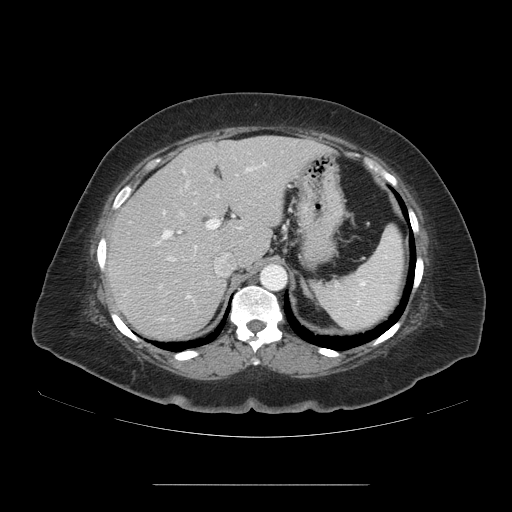

CT slice; Image size 512x512; Liver

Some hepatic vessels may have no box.
Hepatic vessel = rect(186, 296, 189, 298); rect(168, 258, 173, 261); rect(154, 229, 172, 244); rect(180, 212, 183, 215); rect(194, 246, 196, 249); rect(205, 218, 219, 229); rect(182, 170, 186, 173); rect(178, 231, 179, 232); rect(163, 211, 165, 214); rect(185, 181, 188, 187); rect(263, 163, 265, 165); rect(244, 168, 252, 172); rect(215, 253, 233, 275).